FLAIR magnetic resonance.
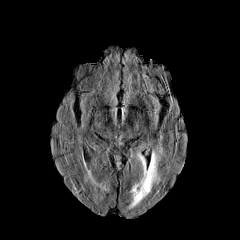
T1-weighted MR image.
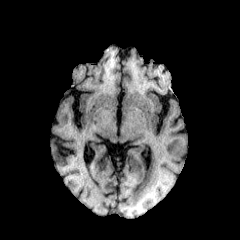
Post-contrast T1-weighted MR image.
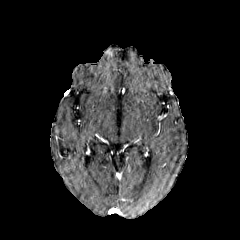
T2-weighted MR.
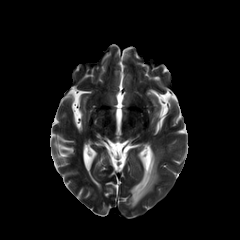
The edema lies within [x1=126, y1=149, x2=157, y2=211].